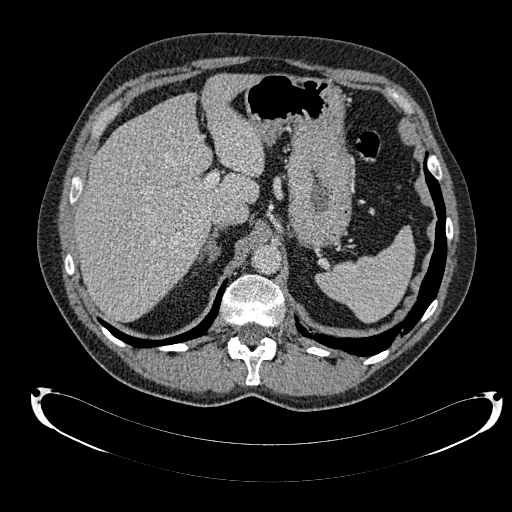

CT
<segmentation>
  <liver>rect(75, 74, 263, 321)</liver>
</segmentation>